Slice 454/751, Computed tomography 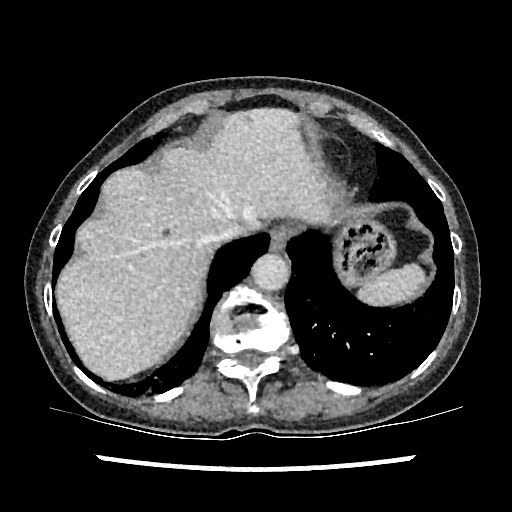 <segmentation>
  <liver>{"x1": 56, "y1": 109, "x2": 328, "y2": 378}</liver>
</segmentation>